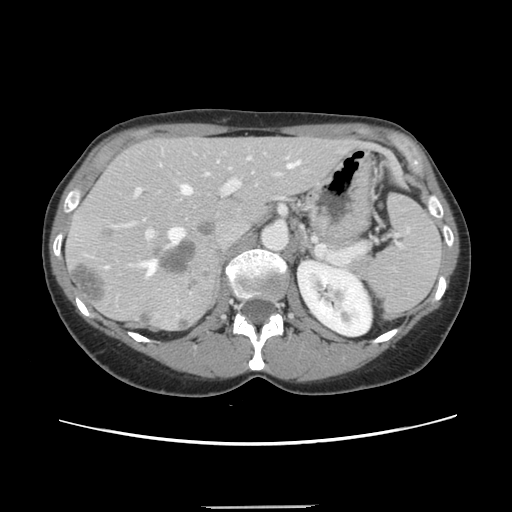

Computed tomography, Image size 512x512, Abdomen

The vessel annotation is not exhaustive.
liver_tumor:
  - (x1=78, y1=264, x2=105, y2=300)
  - (x1=160, y1=239, x2=196, y2=272)
hepatic_vessel:
  - (x1=168, y1=227, x2=183, y2=244)
  - (x1=135, y1=188, x2=140, y2=195)
  - (x1=180, y1=184, x2=190, y2=194)
  - (x1=247, y1=157, x2=250, y2=158)
  - (x1=205, y1=172, x2=208, y2=174)
  - (x1=127, y1=224, x2=130, y2=225)
  - (x1=276, y1=173, x2=279, y2=174)
  - (x1=222, y1=179, x2=239, y2=192)
  - (x1=105, y1=266, x2=107, y2=267)
  - (x1=138, y1=260, x2=155, y2=276)
  - (x1=146, y1=229, x2=151, y2=237)
  - (x1=287, y1=162, x2=299, y2=167)